CT scan slice; Image size 512x512 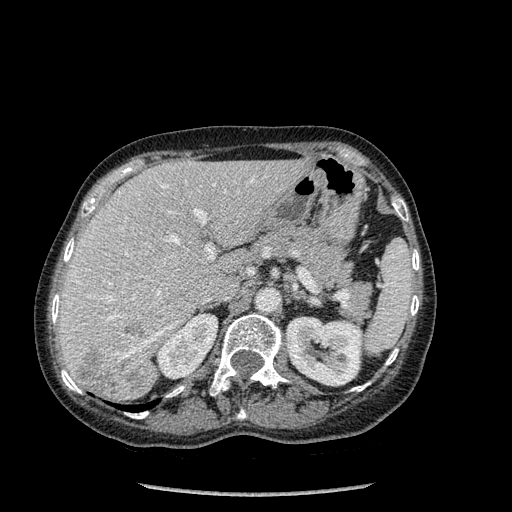
liver lesion: box=[76, 347, 117, 393]; box=[125, 325, 144, 335]; box=[126, 369, 142, 387] | liver: box=[60, 159, 309, 401] | kidney: box=[286, 317, 361, 385]; box=[158, 314, 217, 378] | bone: box=[237, 409, 246, 419]; box=[409, 295, 418, 315]; box=[81, 202, 94, 217]; box=[385, 348, 398, 365]; box=[410, 249, 419, 270]; box=[392, 198, 408, 221]; box=[64, 238, 74, 261]; box=[210, 313, 289, 395]; box=[51, 294, 60, 323]; box=[61, 369, 81, 393]; box=[125, 411, 148, 418]; box=[350, 382, 370, 391]; box=[166, 386, 184, 397] | lung: box=[119, 403, 154, 412]